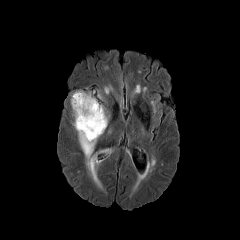
FLAIR MR.
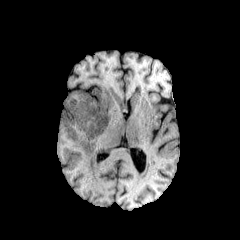
T1-weighted MR.
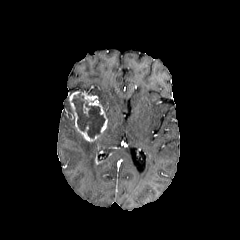
Same slice, post-contrast T1-weighted MR image.
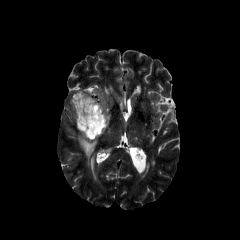
T2-weighted MR image.
240x240
Segmented structures:
* edema: region(78, 133, 97, 158); region(102, 148, 114, 163)
* enhancing tumor: region(69, 91, 107, 141)
* non-enhancing tumor core: region(72, 91, 104, 138)